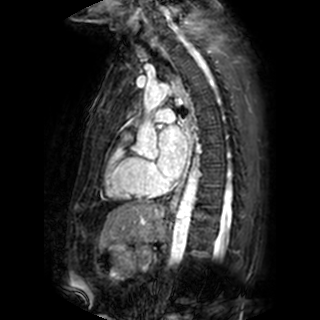 MR image. • left atrium: 158,125,186,178